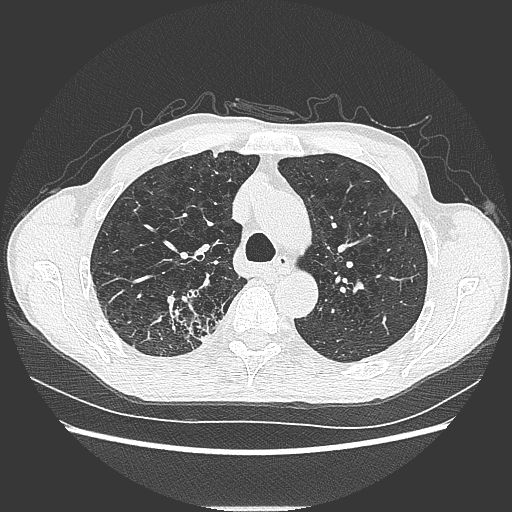

Image size 512x512; CT image

lung_tumor:
  - {"x1": 168, "y1": 289, "x2": 224, "y2": 349}